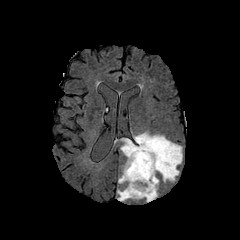
FLAIR magnetic resonance.
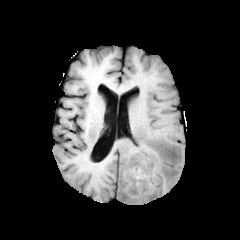
Same slice, T1-weighted MR image.
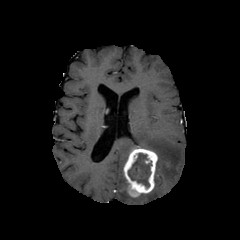
Post-contrast T1-weighted MR.
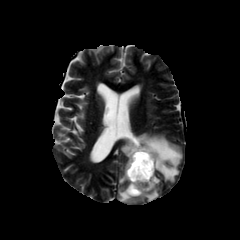
Same slice, T2-weighted MRI.
240x240 px
The non-enhancing tumor core is located at [128, 153, 149, 180]. 4 edema regions are located at [118, 175, 126, 184], [133, 132, 182, 182], [120, 137, 134, 158], [117, 177, 159, 202]. The enhancing tumor is bounded by [123, 145, 158, 197].